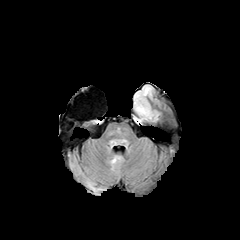
FLAIR MRI.
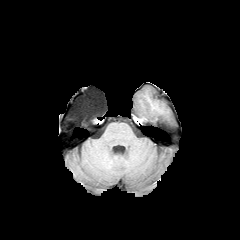
Same slice, T1-weighted magnetic resonance.
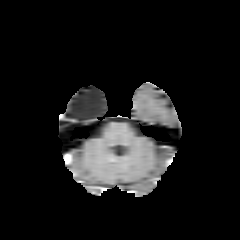
Post-contrast T1-weighted MR.
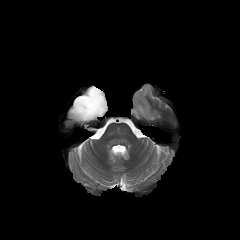
T2-weighted magnetic resonance.
240x240
edema: x1=136 y1=104 x2=149 y2=116